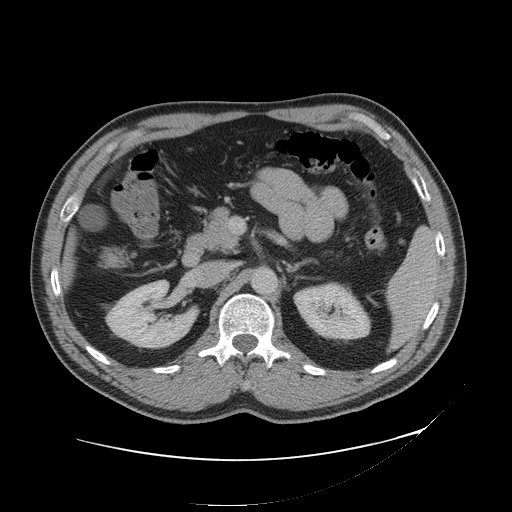
CT
colon_tumor:
  - 100:251:117:265